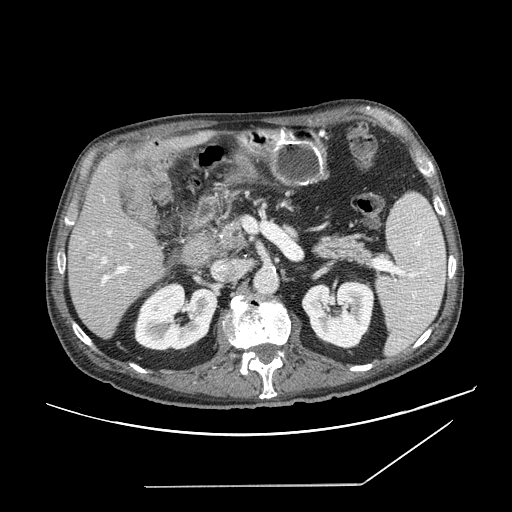

CT scan slice; Abdomen
Pancreas: bounding box (left=223, top=221, right=245, bottom=248), (left=316, top=240, right=371, bottom=264).